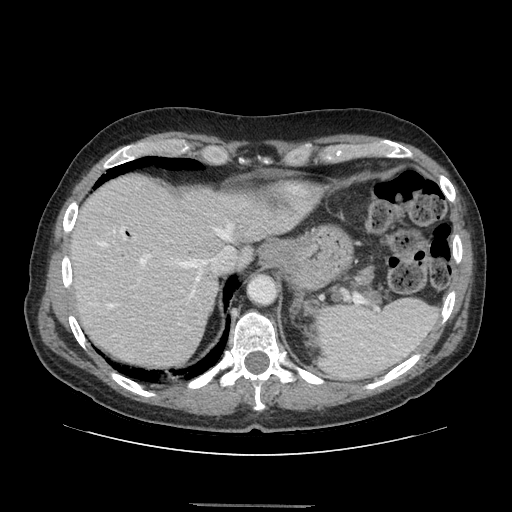

CT slice, Abdomen
The pancreas is bounded by box(358, 270, 371, 287).